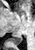

MRI slice
Annotated regions:
- posterior hippocampus: 8 36 22 44